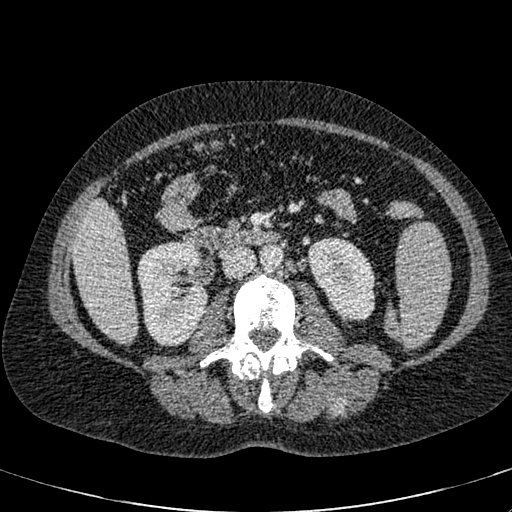

Computed tomography.
The liver appears at bbox(74, 201, 137, 341). 2 kidney regions are located at bbox(308, 238, 373, 319); bbox(138, 240, 207, 345).